512x512. Liver. CT scan slice. Slice 29 of 39.
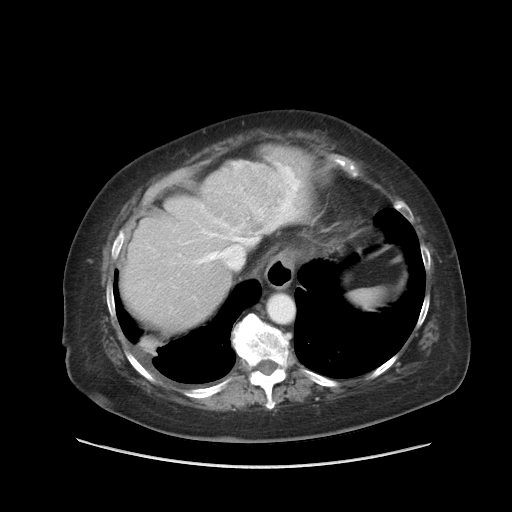
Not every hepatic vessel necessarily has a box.
Findings:
- liver tumor: (199, 154, 302, 234)
- hepatic vessel: (195, 252, 221, 261), (227, 238, 257, 248)